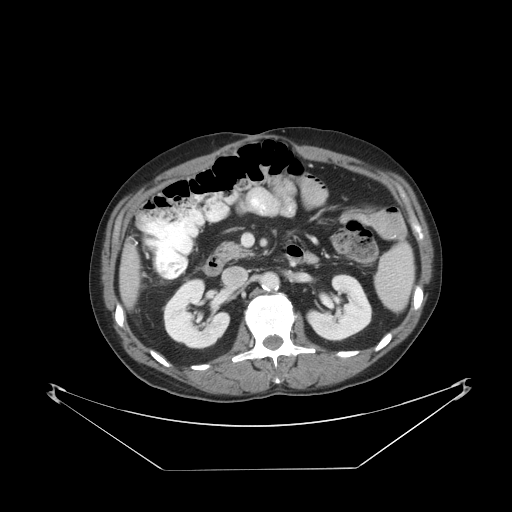
Liver; CT
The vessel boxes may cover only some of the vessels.
<segmentation>
  <hepatic_vessel>bbox(130, 255, 133, 257)</hepatic_vessel>
</segmentation>